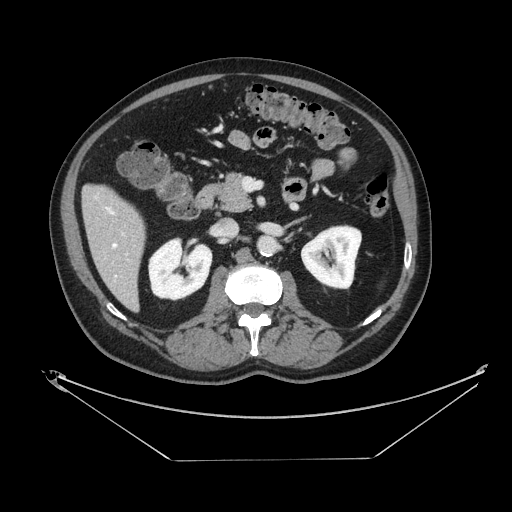

CT slice.

pancreas:
  - region(218, 174, 250, 211)